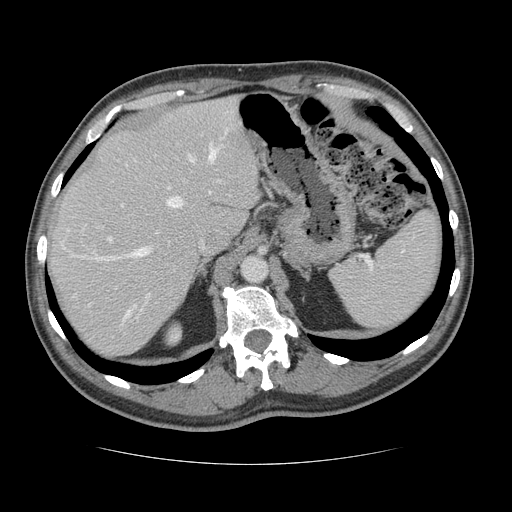 CT scan slice.

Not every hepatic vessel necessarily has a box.
partial: true
hepatic_vessel:
  # 15 of 20 shown
  - region(167, 197, 182, 207)
  - region(168, 186, 169, 188)
  - region(217, 179, 221, 182)
  - region(132, 247, 149, 255)
  - region(147, 293, 149, 296)
  - region(71, 251, 116, 259)
  - region(221, 127, 228, 138)
  - region(73, 295, 74, 297)
  - region(221, 145, 223, 146)
  - region(124, 310, 130, 318)
  - region(188, 155, 194, 161)
  - region(125, 163, 126, 165)
  - region(208, 142, 217, 161)
  - region(133, 304, 135, 307)
  - region(108, 237, 111, 240)